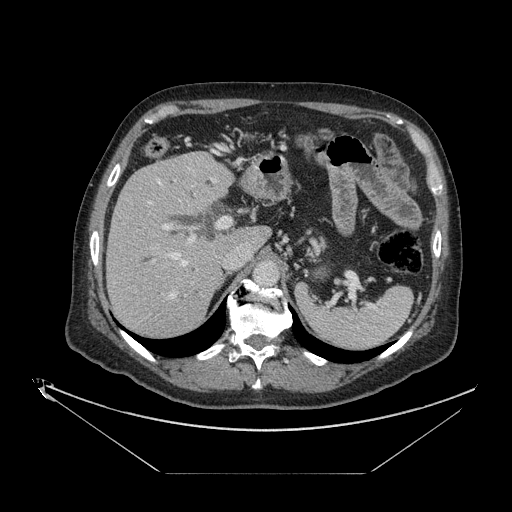

Computed tomography
Segmented structures:
• pancreas: <box>308,234,328,264</box>